Slice index 48
FLAIR MRI.
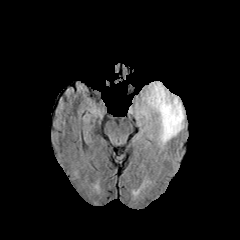
T1-weighted MRI.
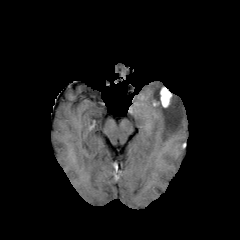
Post-contrast T1-weighted MR image.
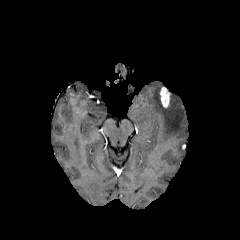
T2-weighted MR image.
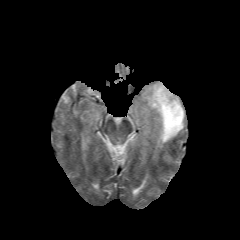
The enhancing tumor is at <box>159,86,170,107</box>. The edema is at <box>130,81,184,147</box>.